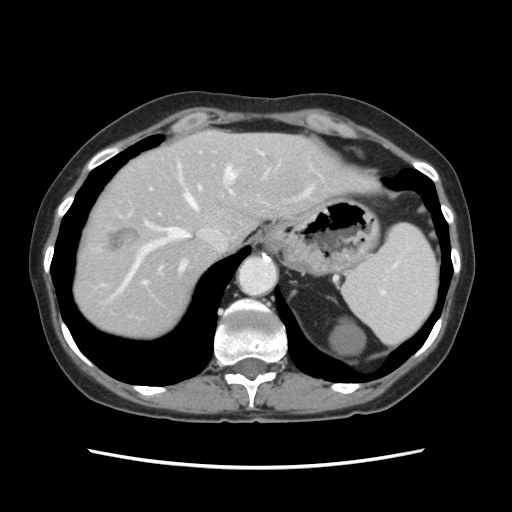
Computed tomography, Liver

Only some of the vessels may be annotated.
<segmentation>
  <hepatic_vessel>(x1=185, y1=194, x2=196, y2=207), (x1=122, y1=240, x2=165, y2=287), (x1=198, y1=186, x2=200, y2=188), (x1=258, y1=151, x2=262, y2=154), (x1=143, y1=282, x2=146, y2=283), (x1=161, y1=228, x2=187, y2=239), (x1=226, y1=166, x2=235, y2=181)</hepatic_vessel>
  <liver_tumor>(x1=109, y1=228, x2=138, y2=250)</liver_tumor>
</segmentation>